FLAIR MR.
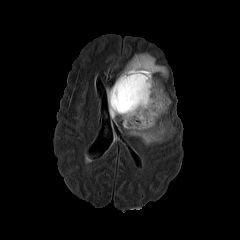
T1-weighted MR image.
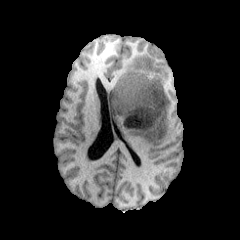
Post-contrast T1-weighted MR.
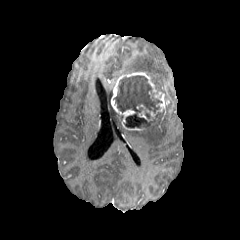
T2-weighted MR image.
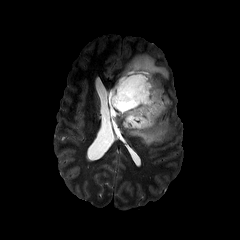
enhancing tumor: l=110, t=99, r=142, b=130; l=112, t=73, r=169, b=113 | edema: l=119, t=52, r=168, b=84; l=106, t=87, r=123, b=120; l=126, t=118, r=171, b=145 | non-enhancing tumor core: l=112, t=75, r=165, b=129